CT image | Abdomen | Slice index 88
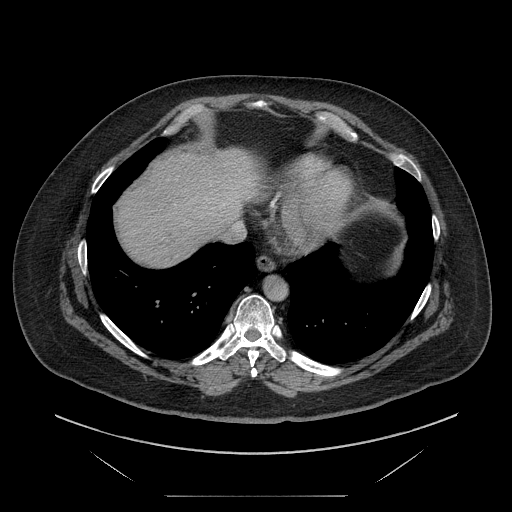
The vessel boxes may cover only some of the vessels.
<segmentation>
  <hepatic_vessel><box>219,223,244,242</box></hepatic_vessel>
</segmentation>